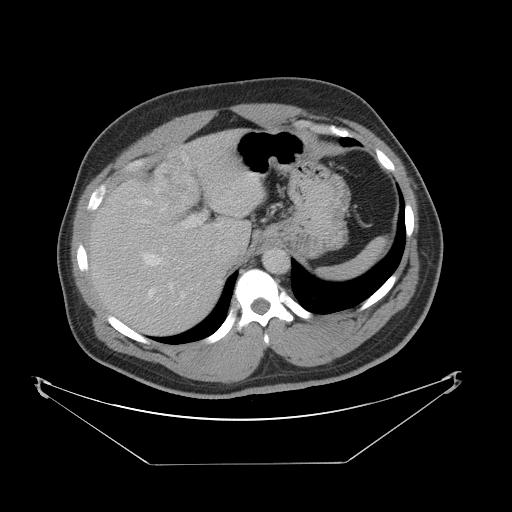

512x512 px, CT
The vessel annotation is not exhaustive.
{
  "hepatic_vessel": [
    "x1=199, y1=216, x2=204, y2=219",
    "x1=215, y1=241, x2=235, y2=260",
    "x1=181, y1=292, x2=183, y2=296",
    "x1=189, y1=218, x2=193, y2=224",
    "x1=169, y1=283, x2=172, y2=290",
    "x1=180, y1=224, x2=186, y2=230",
    "x1=228, y1=199, x2=240, y2=204",
    "x1=162, y1=230, x2=163, y2=231",
    "x1=218, y1=202, x2=221, y2=203",
    "x1=197, y1=228, x2=211, y2=248",
    "x1=204, y1=258, x2=206, y2=260",
    "x1=204, y1=253, x2=205, y2=254",
    "x1=143, y1=254, x2=160, y2=265"
  ],
  "liver_tumor": [
    "x1=156, y1=149, x2=194, y2=203"
  ]
}